FLAIR MR image.
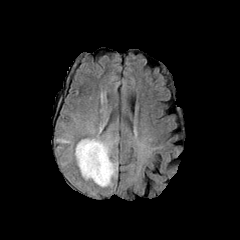
T1-weighted MR.
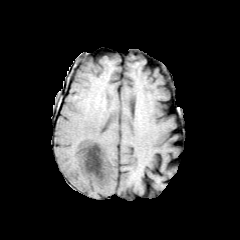
Post-contrast T1-weighted MRI.
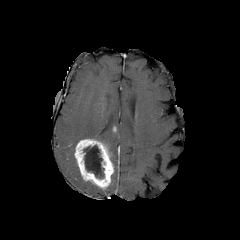
T2-weighted magnetic resonance.
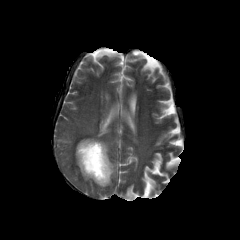
240x240, Head
2 edema regions are located at <bbox>54, 105, 119, 189</bbox>, <bbox>85, 180, 103, 195</bbox>. The non-enhancing tumor core is located at <bbox>83, 145, 104, 178</bbox>. The enhancing tumor is bounded by <bbox>74, 138, 114, 188</bbox>.